CT | Field of view 363x363 mm | Slice 21/47

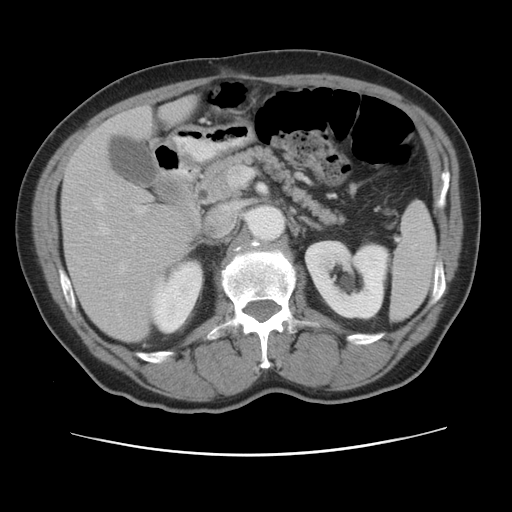

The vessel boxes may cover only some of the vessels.
Annotated regions:
* hepatic vessel: box=[135, 205, 147, 213]; box=[117, 292, 124, 296]; box=[160, 262, 166, 266]
* liver tumor: box=[127, 211, 133, 219]